Field of view 38 mm wide, 1.00 mm slice spacing | Magnetic resonance | Hippocampus | Slice 20 of 27 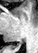
posterior hippocampus: <bbox>18, 41, 22, 43</bbox>, <bbox>11, 45, 17, 48</bbox>